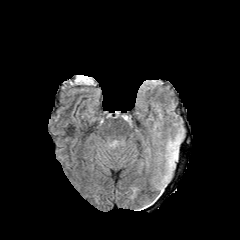
FLAIR MR.
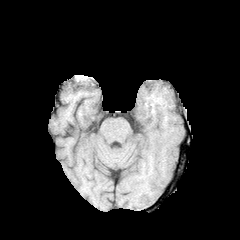
T1-weighted MR image.
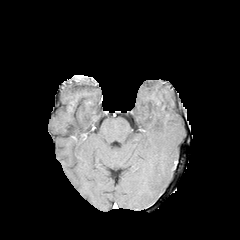
Post-contrast T1-weighted MR image.
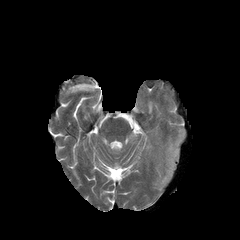
T2-weighted magnetic resonance.
Image size 240x240. Brain.
The edema lies within rect(167, 151, 177, 164).